Abdomen, CT scan slice 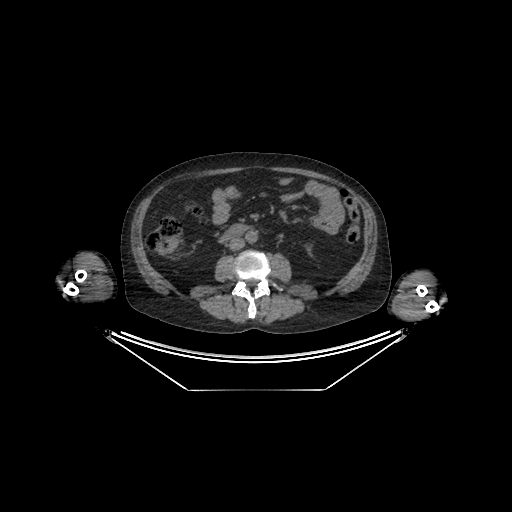
The kidney appears at 305, 244, 312, 255.